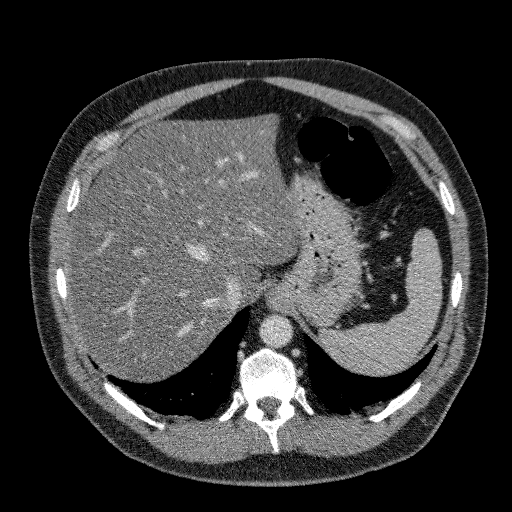
CT. 512x512 px.

{
  "liver": [
    "box=[64, 114, 296, 380]"
  ]
}